512x512 | CT scan slice | Slice 70/142

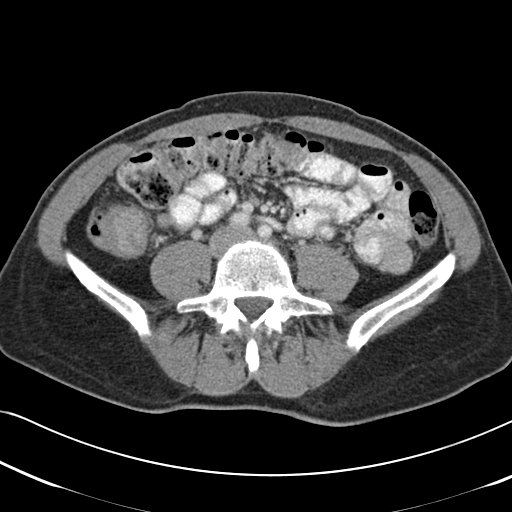

Colon tumor at left=97, top=205, right=149, bottom=256.